Field of view 471x471 mm. Abdomen. Slice 117 of 135. Computed tomography.

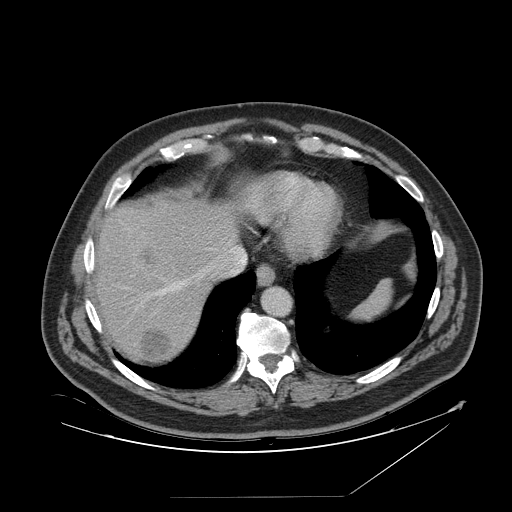

spleen: (352, 281, 392, 319)